CT scan slice. Slice index 394. 512x512 px.

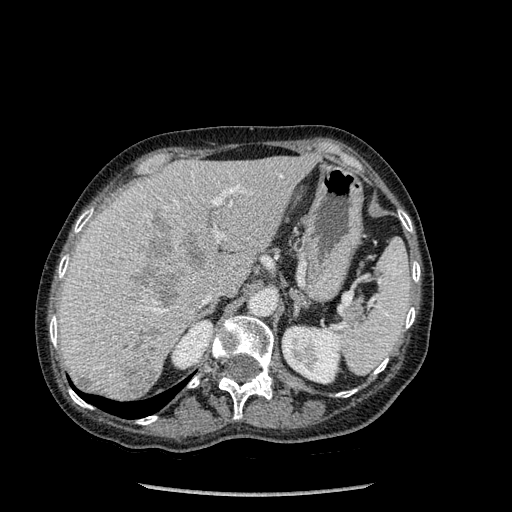

Kidney: (x1=172, y1=321, x2=212, y2=368), (x1=282, y1=326, x2=346, y2=382).
Lung: (x1=78, y1=381, x2=185, y2=418).
Focal liver lesion: (x1=132, y1=260, x2=184, y2=305), (x1=130, y1=290, x2=139, y2=299), (x1=78, y1=376, x2=90, y2=387), (x1=179, y1=232, x2=206, y2=268), (x1=123, y1=364, x2=158, y2=395), (x1=142, y1=220, x2=177, y2=257), (x1=141, y1=329, x2=159, y2=336).
Liver: (x1=59, y1=154, x2=321, y2=400).
Bone: (x1=136, y1=416, x2=157, y2=424), (x1=335, y1=389, x2=356, y2=397), (x1=50, y1=315, x2=57, y2=346), (x1=188, y1=374, x2=200, y2=387), (x1=74, y1=208, x2=93, y2=233), (x1=405, y1=307, x2=415, y2=328), (x1=373, y1=358, x2=388, y2=374), (x1=412, y1=261, x2=420, y2=282), (x1=69, y1=389, x2=92, y2=409), (x1=398, y1=210, x2=412, y2=232), (x1=58, y1=254, x2=69, y2=278), (x1=212, y1=316, x2=273, y2=419).